512x512 px | CT scan slice | Liver
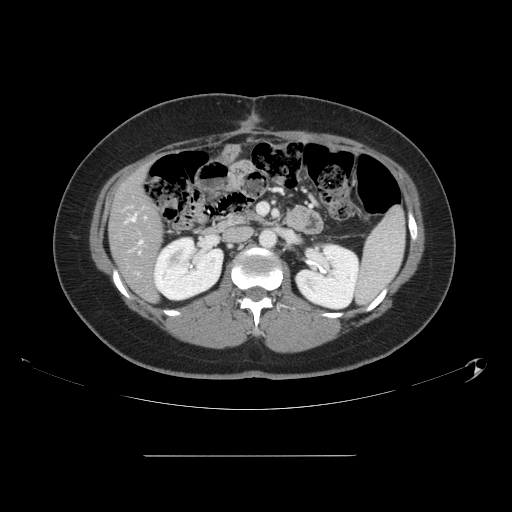 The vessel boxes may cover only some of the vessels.
Annotated regions:
* hepatic vessel: (left=139, top=241, right=141, bottom=244), (left=130, top=214, right=136, bottom=221)